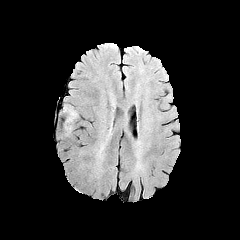
FLAIR MR.
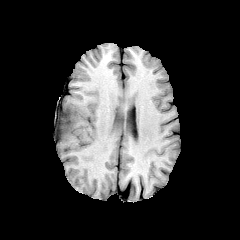
Same slice, T1-weighted MR image.
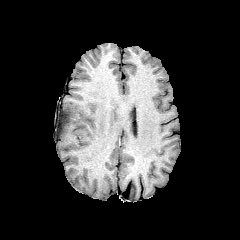
Post-contrast T1-weighted MR image.
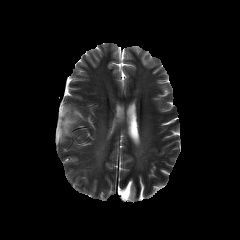
T2-weighted MR image of the same slice.
edema: 62:104:77:131